FLAIR magnetic resonance.
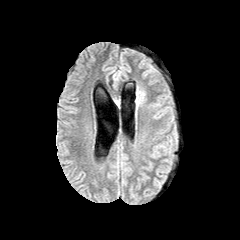
T1-weighted MR image.
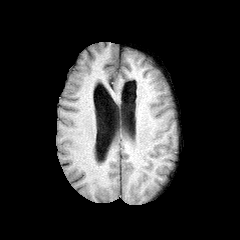
Post-contrast T1-weighted MRI.
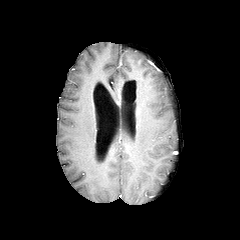
T2-weighted MR image.
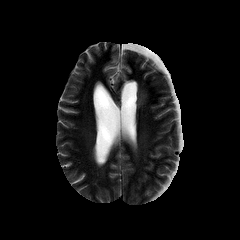
Brain
edema:
  - bbox=[135, 87, 145, 107]